Brain, Image size 240x240
FLAIR magnetic resonance.
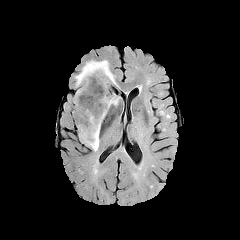
T1-weighted magnetic resonance.
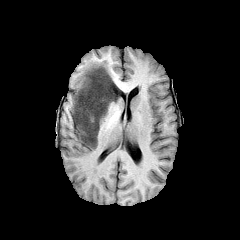
Post-contrast T1-weighted MRI.
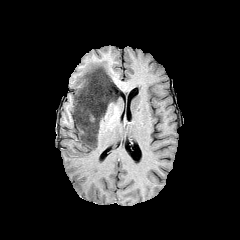
T2-weighted magnetic resonance.
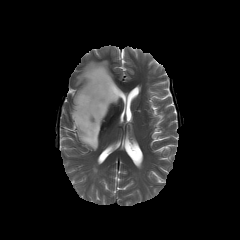
non-enhancing_tumor_core:
  - [x1=72, y1=67, x2=119, y2=148]
edema:
  - [x1=75, y1=61, x2=107, y2=94]
  - [x1=80, y1=93, x2=91, y2=104]
  - [x1=85, y1=134, x2=99, y2=151]